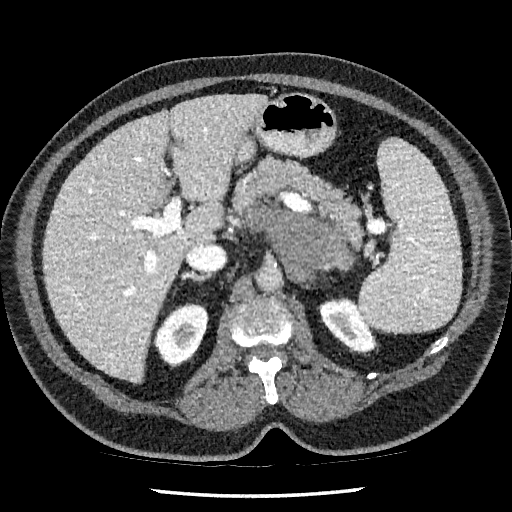 CT, Liver

2 kidney regions are bounded by (x1=321, y1=300, x2=374, y2=351), (x1=156, y1=305, x2=206, y2=363). The liver appears at (x1=44, y1=95, x2=266, y2=382). The liver lesion is located at (x1=174, y1=139, x2=183, y2=148).